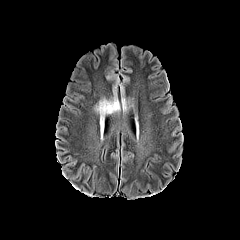
FLAIR MRI.
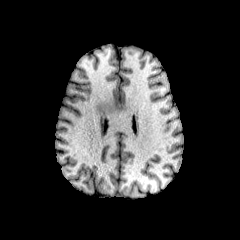
T1-weighted magnetic resonance.
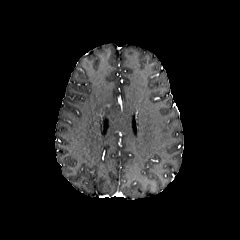
Post-contrast T1-weighted MR image.
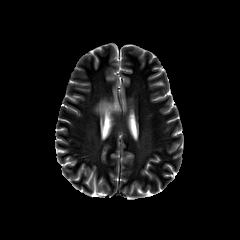
Same slice, T2-weighted MR image.
240x240 px
edema: (122, 95, 133, 113), (95, 98, 120, 141)